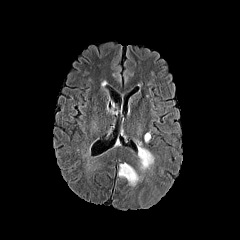
FLAIR MRI.
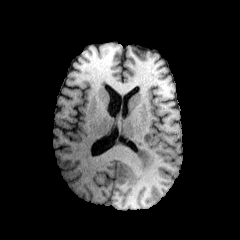
T1-weighted MR.
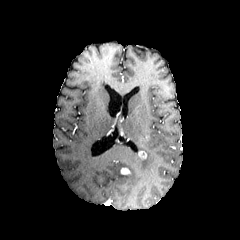
Post-contrast T1-weighted MRI of the same slice.
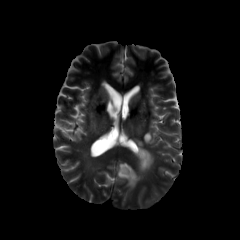
Same slice, T2-weighted MRI.
Brain
enhancing_tumor:
  - x1=120 y1=167 x2=130 y2=174
  - x1=137 y1=150 x2=147 y2=159
edema:
  - x1=138 y1=151 x2=153 y2=171
  - x1=143 y1=129 x2=152 y2=143
  - x1=132 y1=139 x2=145 y2=150
  - x1=119 y1=163 x2=140 y2=186